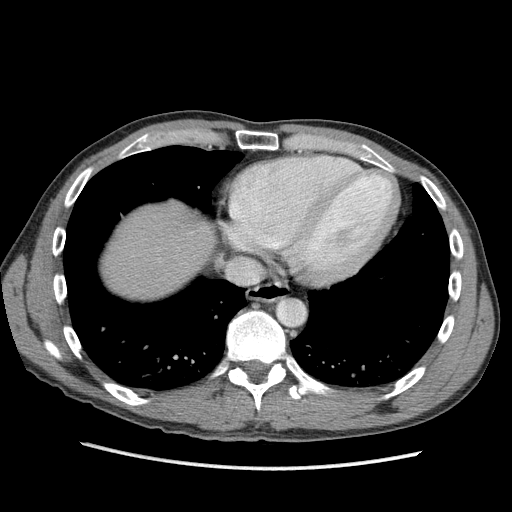
CT image; 512x512
Liver = <box>101,199,215,299</box>.